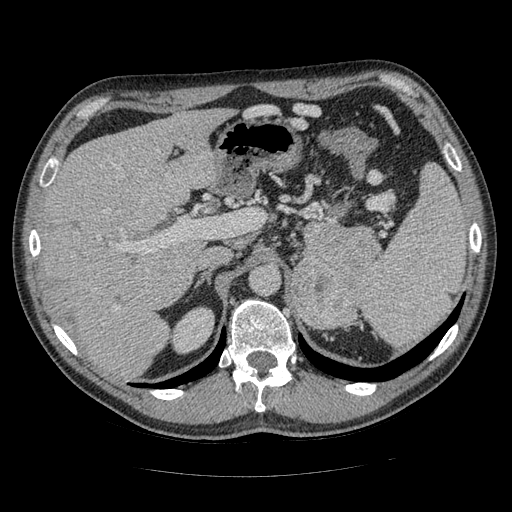

CT; 512x512 px

{
  "pancreatic_tumor": [
    "<box>291,256,357,327</box>"
  ],
  "pancreas": [
    "<box>304,221,378,310</box>"
  ]
}